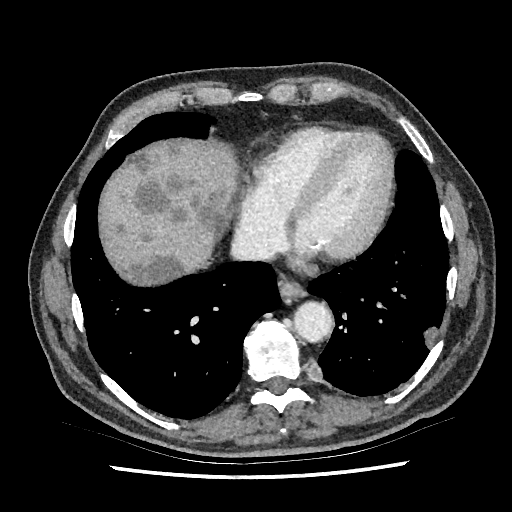 Abdomen. Image size 512x512. Computed tomography.
liver:
  - (x1=101, y1=139, x2=238, y2=272)
focal_liver_lesion:
  - (x1=139, y1=231, x2=153, y2=243)
  - (x1=166, y1=140, x2=180, y2=155)
  - (x1=116, y1=224, x2=126, y2=233)
  - (x1=118, y1=254, x2=184, y2=284)
  - (x1=125, y1=152, x2=152, y2=172)
  - (x1=119, y1=192, x2=127, y2=200)
  - (x1=191, y1=189, x2=233, y2=239)
  - (x1=132, y1=173, x2=190, y2=224)